CT image | Image width 375 mm | Slice 44/89
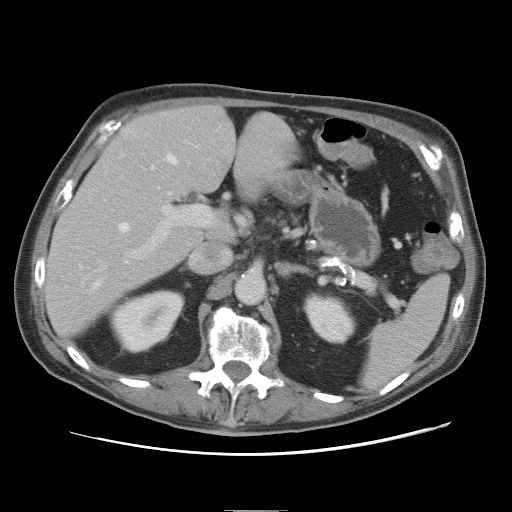 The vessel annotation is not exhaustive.
<segmentation>
  <hepatic_vessel>(left=126, top=260, right=128, bottom=262), (left=191, top=254, right=194, bottom=259), (left=167, top=154, right=177, bottom=163), (left=94, top=280, right=101, bottom=287), (left=169, top=192, right=171, bottom=194), (left=120, top=223, right=129, bottom=231), (left=130, top=250, right=142, bottom=258), (left=152, top=167, right=154, bottom=169), (left=99, top=268, right=102, bottom=270), (left=143, top=205, right=213, bottom=250), (left=80, top=266, right=82, bottom=267)</hepatic_vessel>
</segmentation>